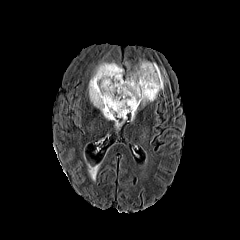
FLAIR MRI.
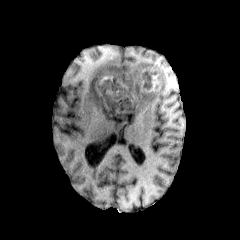
Same slice, T1-weighted MRI.
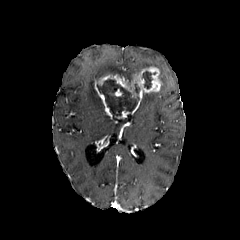
Post-contrast T1-weighted MR image.
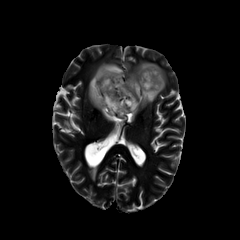
T2-weighted magnetic resonance.
2 enhancing tumor regions are located at l=114, t=110, r=130, b=117; l=94, t=66, r=162, b=113. 2 edema regions are bounded by l=124, t=59, r=168, b=108; l=87, t=60, r=124, b=120. 2 non-enhancing tumor core regions are bounded by l=97, t=78, r=137, b=116; l=142, t=71, r=152, b=89.